FLAIR MR.
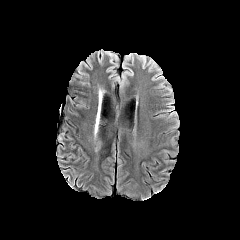
T1-weighted MRI.
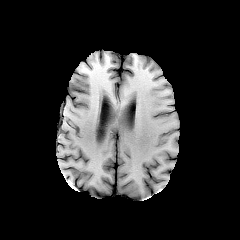
Post-contrast T1-weighted MR.
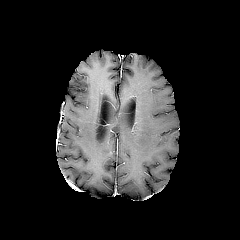
T2-weighted magnetic resonance.
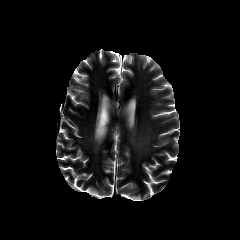
Head.
<segmentation>
  <edema>94, 112, 99, 133</edema>
</segmentation>